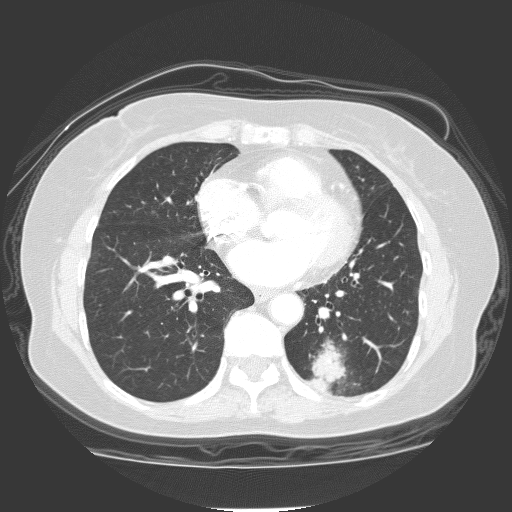
Lung; CT image
Lung tumor at x1=310 y1=340 x2=344 y2=392.